Field of view 391x391 mm, CT scan slice
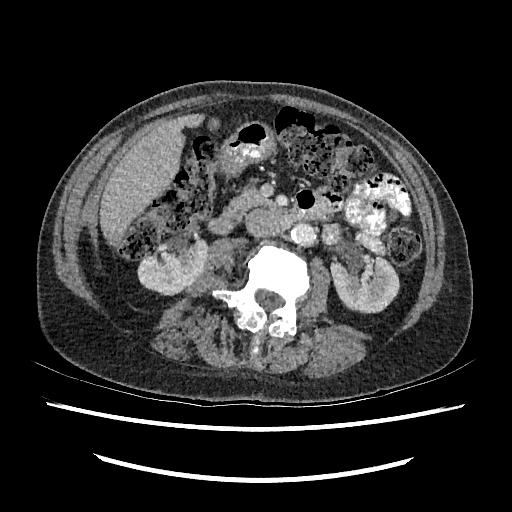 liver_lesion:
  - [x1=142, y1=142, x2=157, y2=153]
kidney:
  - [x1=331, y1=257, x2=398, y2=312]
  - [x1=138, y1=243, x2=207, y2=294]
liver:
  - [x1=101, y1=114, x2=202, y2=244]